Slice 25/91; CT scan slice

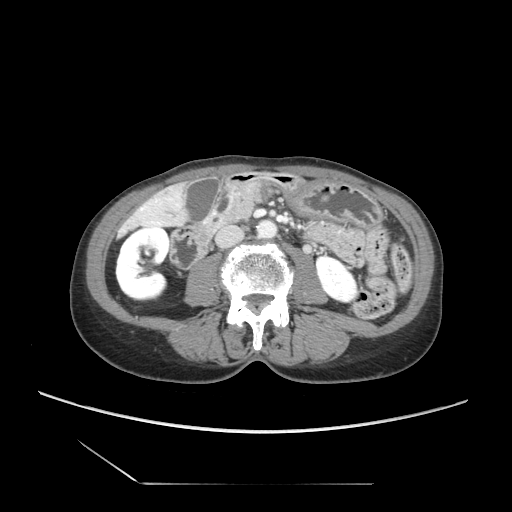

The pancreas is located at [x1=228, y1=185, x2=260, y2=221].